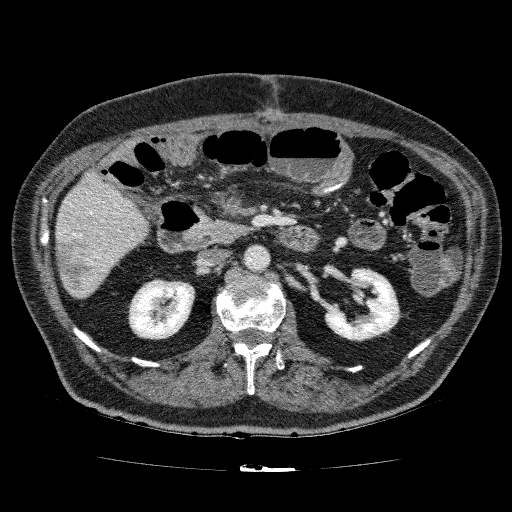 CT slice. Abdomen.
Kidney at (325,269,399,340), (129,280,194,339).
Liver at (55,174,148,299).
Hepatic lesion at (56,235,93,292).